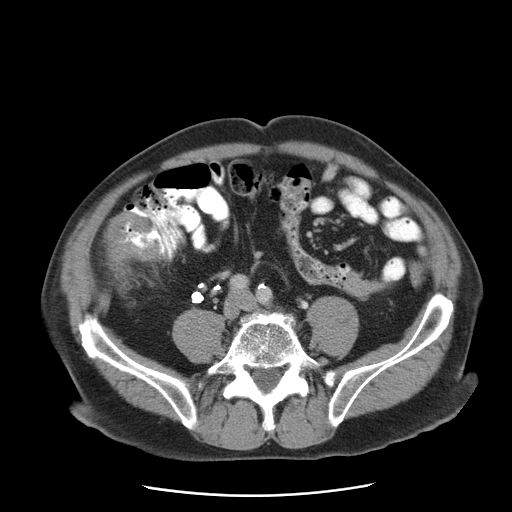

CT
Colon tumor = 104 212 160 263.